Image width 495 mm. CT. Slice 122 of 164.

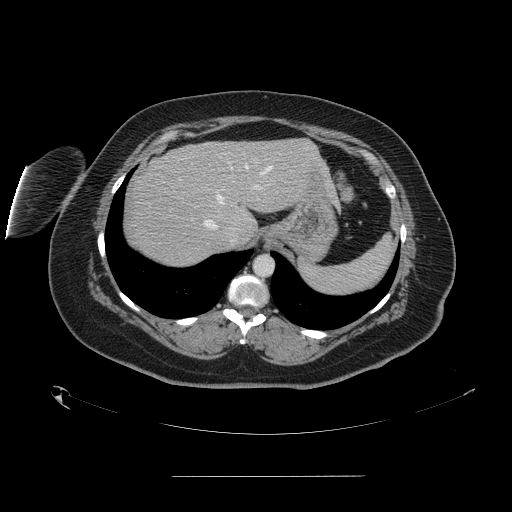
The spleen is bounded by box=[298, 233, 394, 295].